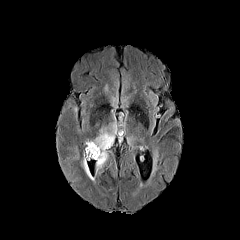
FLAIR MRI.
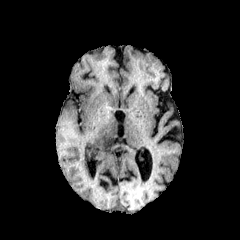
T1-weighted MRI.
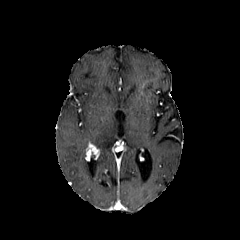
Post-contrast T1-weighted MR of the same slice.
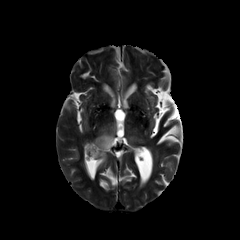
T2-weighted magnetic resonance.
Edema = region(81, 152, 94, 180); region(91, 122, 117, 171).
Enhancing tumor = region(85, 143, 100, 160).